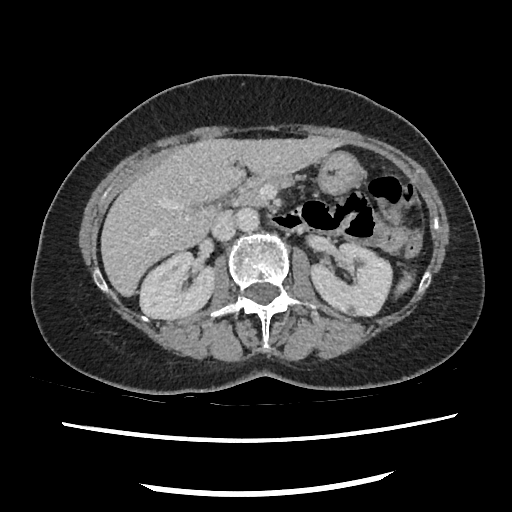

CT slice
pancreas:
  - (left=234, top=176, right=294, bottom=205)